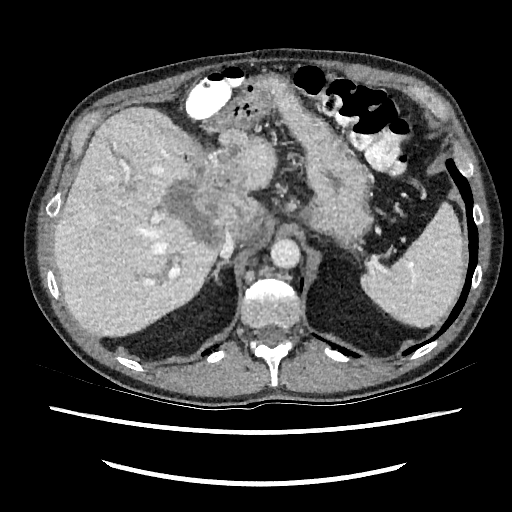

CT, Image size 512x512
The hepatic lesion is at rect(162, 145, 263, 246). 3 liver regions are bounded by rect(53, 108, 275, 335); rect(224, 229, 242, 240); rect(245, 210, 265, 241).